240x240; Slice 115 of 155; Brain
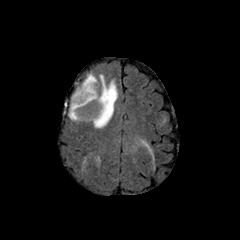
FLAIR MR.
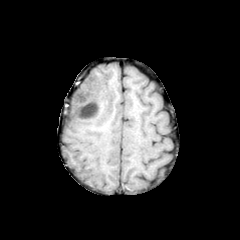
T1-weighted magnetic resonance.
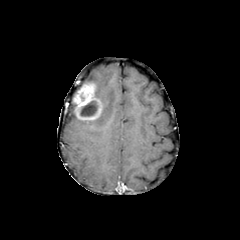
Post-contrast T1-weighted MR image.
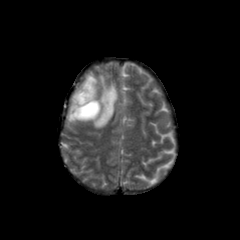
T2-weighted MR of the same slice.
<segmentation>
  <edema><box>84,73,117,128</box>, <box>69,103,81,122</box></edema>
  <non-enhancing_tumor_core><box>79,101,98,116</box></non-enhancing_tumor_core>
  <enhancing_tumor><box>72,82,101,120</box></enhancing_tumor>
</segmentation>